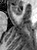

Magnetic resonance
Anterior hippocampus: bounding box 11:6:21:15.